Liver | CT | Field of view 466x466 mm

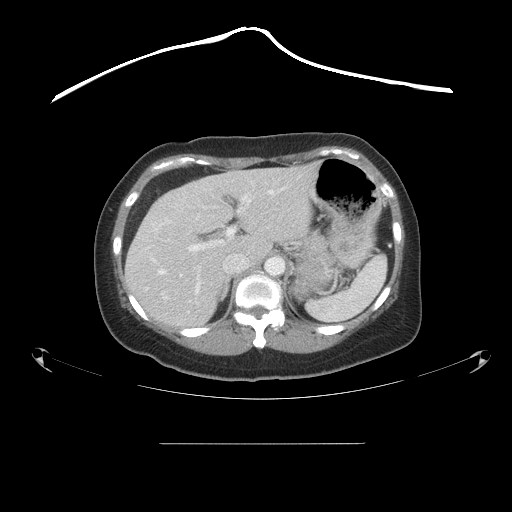 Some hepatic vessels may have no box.
Most prominent 15 of 19 hepatic vessel regions = 223:254:248:272, 150:254:155:262, 195:279:201:293, 226:228:234:237, 196:266:200:271, 241:193:249:203, 158:269:165:274, 238:208:244:212, 188:240:223:252, 268:190:274:194, 196:214:198:219, 279:187:284:191, 188:300:190:302, 161:291:167:300, 159:218:170:226.